Brain. Image size 240x240. Slice index 42.
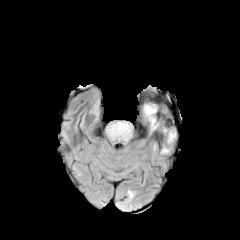
FLAIR MRI.
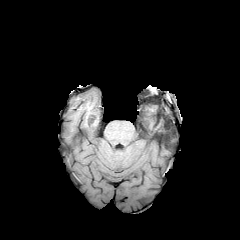
Same slice, T1-weighted MR.
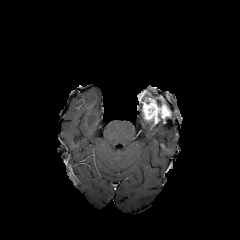
Same slice, post-contrast T1-weighted magnetic resonance.
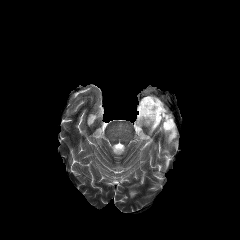
T2-weighted MR image.
edema:
  - x1=142, y1=120, x2=176, y2=153
enhancing_tumor:
  - x1=142, y1=98, x2=170, y2=126
non-enhancing_tumor_core:
  - x1=158, y1=114, x2=169, y2=126